FLAIR MRI.
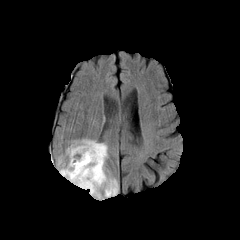
T1-weighted MRI.
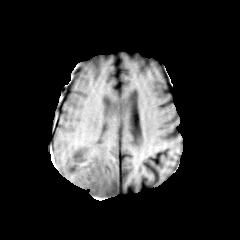
Post-contrast T1-weighted magnetic resonance.
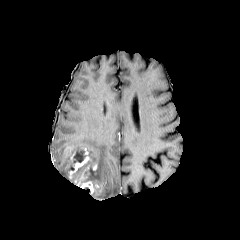
T2-weighted MR image.
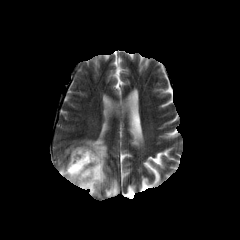
enhancing_tumor:
  - 74 174 99 193
  - 68 148 90 178
edema:
  - 60 140 118 197
non-enhancing_tumor_core:
  - 76 163 97 181